MR image; Image size 320x320; Field of view 400x400 mm; Heart

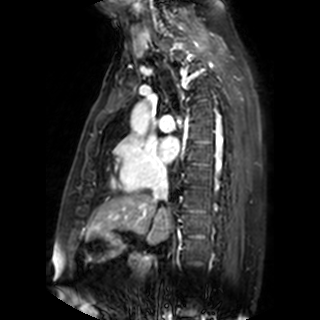 left atrium: bbox=[158, 137, 178, 161]